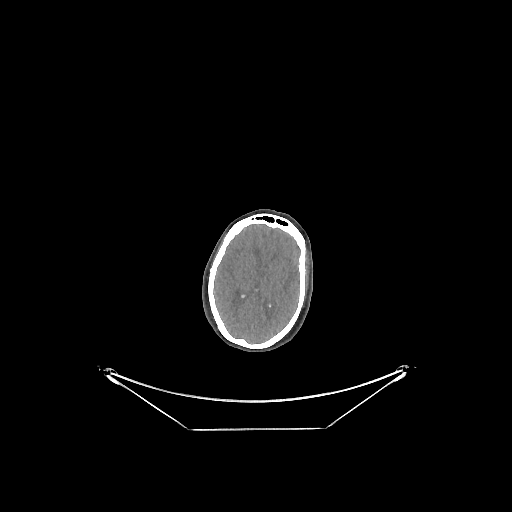 CT image, 512x512 px
The brain is bounded by (x1=213, y1=224, x2=300, y2=343).